Abdomen. CT slice.

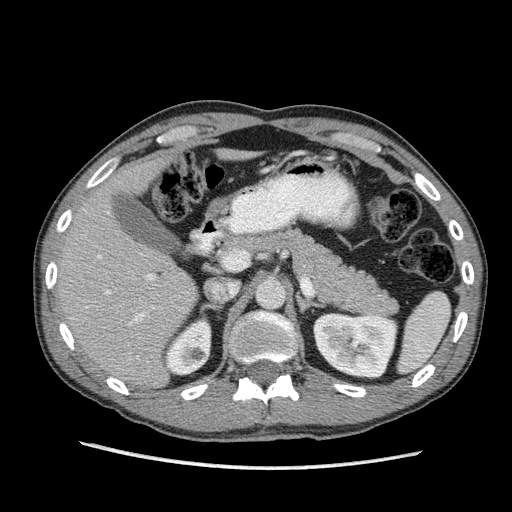 Annotated regions:
* liver: 215:148:248:159, 53:154:198:389
* kidney: 314:314:395:376, 168:321:209:373